Liver, CT image, Field of view 369 mm wide, 0.80 mm slice spacing 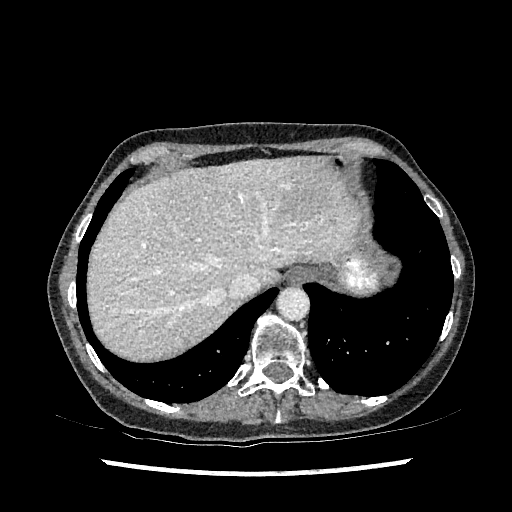
<segmentation>
  <liver>[88, 157, 359, 359]</liver>
  <liver_lesion>[283, 160, 327, 221]</liver_lesion>
</segmentation>